FLAIR MR image.
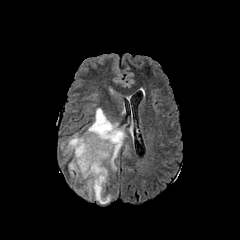
T1-weighted magnetic resonance.
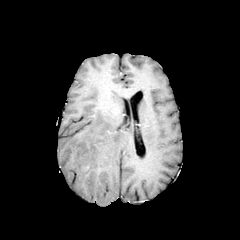
Post-contrast T1-weighted MRI.
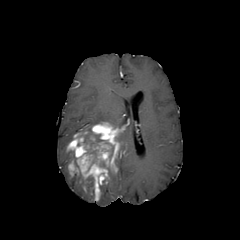
T2-weighted MR image.
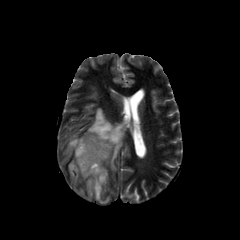
6 edema regions are located at [118,124,127,148], [60,135,73,154], [88,108,118,127], [99,184,113,204], [85,180,94,199], [127,118,133,142]. 4 non-enhancing tumor core regions are located at [99,161,110,174], [72,150,82,183], [79,128,104,158], [86,175,94,187]. 2 enhancing tumor regions are bounded by [68,160,78,175], [67,122,122,201].